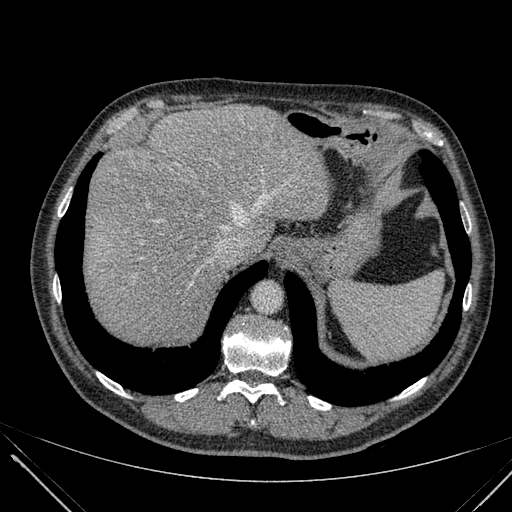
CT slice

liver:
  - (left=84, top=104, right=329, bottom=346)